Field of view 700 mm wide, 3.27 mm slice spacing | CT scan slice

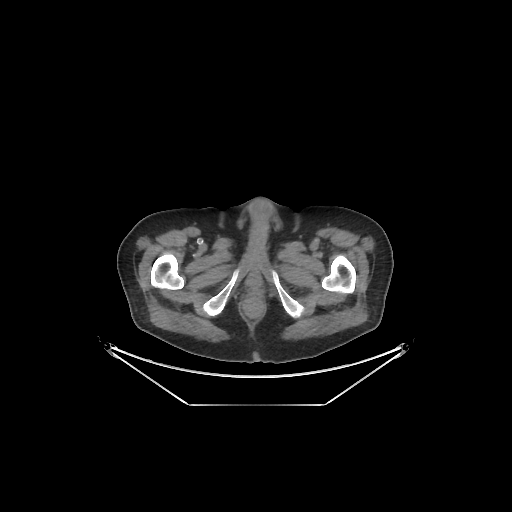
{
  "bone": [
    "left=272, top=271, right=303, bottom=317",
    "left=203, top=270, right=238, bottom=315",
    "left=322, top=255, right=355, bottom=293",
    "left=151, top=252, right=183, bottom=289"
  ]
}